CT slice | Liver

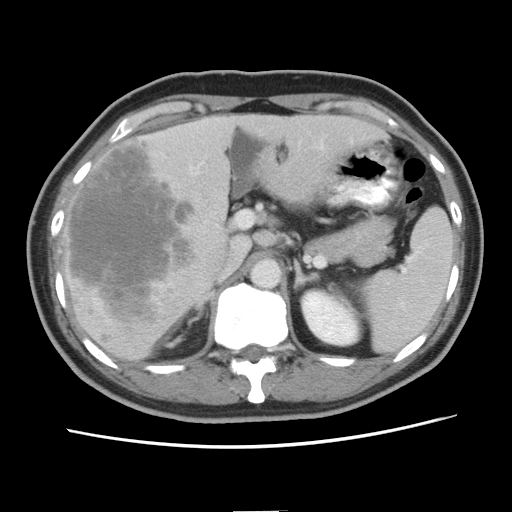
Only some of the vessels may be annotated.
liver tumor: left=66, top=139, right=194, bottom=326 | hepatic vessel: left=190, top=163, right=201, bottom=175; left=319, top=141, right=322, bottom=149